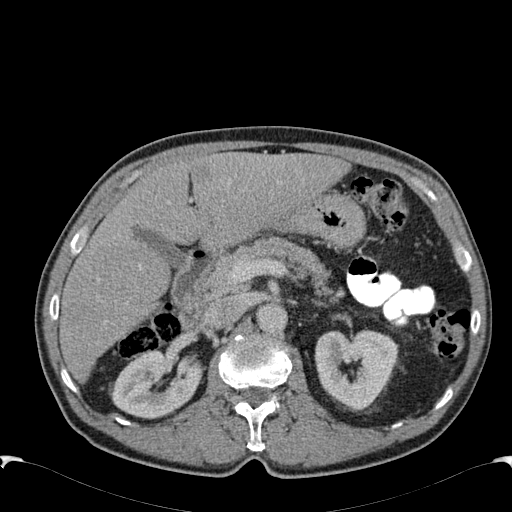
Liver, CT

Annotated regions:
* hepatic lesion: box=[196, 166, 210, 180]
* liver: box=[60, 152, 350, 382]
* kidney: box=[315, 330, 397, 409]; box=[112, 350, 201, 417]